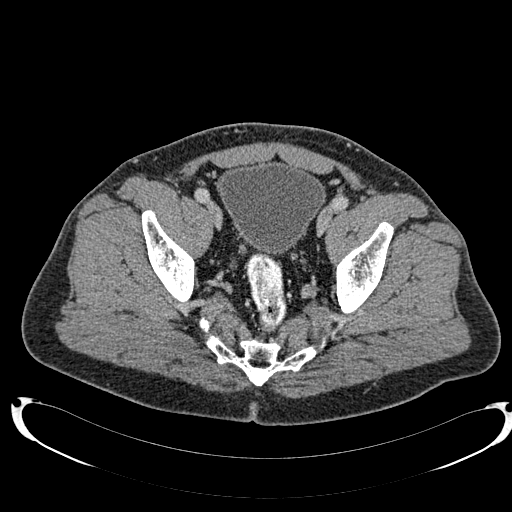

Computed tomography

Urinary bladder = (219,160,325,256).